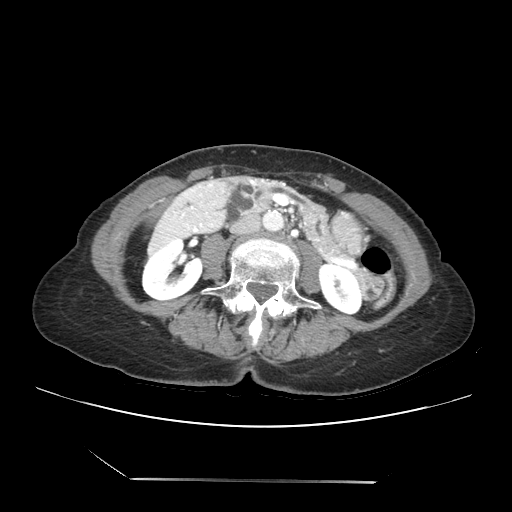 CT slice
Segmented structures:
* pancreas: rect(223, 178, 383, 300)